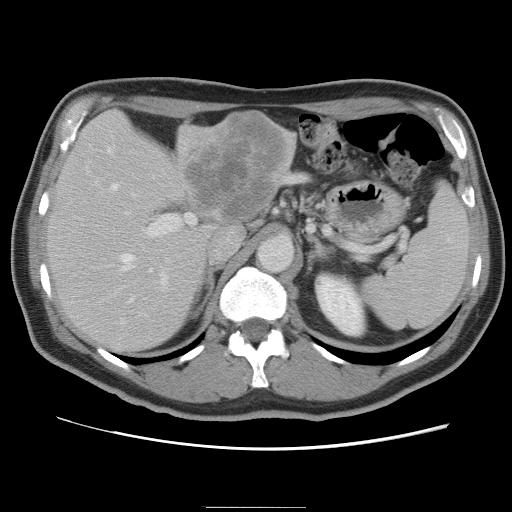 CT slice
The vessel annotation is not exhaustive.
hepatic_vessel:
  - box(285, 176, 290, 180)
  - box(140, 312, 145, 314)
  - box(121, 253, 133, 269)
  - box(148, 268, 151, 271)
  - box(147, 213, 195, 236)
  - box(107, 147, 112, 152)
  - box(111, 183, 117, 189)
  - box(95, 177, 98, 184)
  - box(121, 319, 123, 322)
  - box(129, 297, 132, 301)
  - box(161, 273, 166, 286)
  - box(132, 192, 134, 194)
  - box(125, 211, 128, 213)
liver_tumor:
  - box(186, 117, 283, 225)